FLAIR MRI.
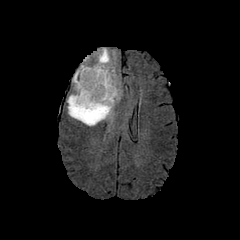
T1-weighted MR image.
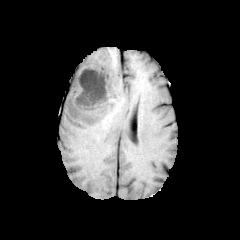
Post-contrast T1-weighted MR image.
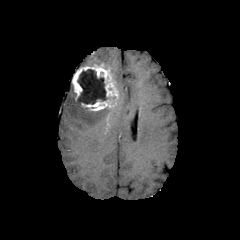
T2-weighted MR image.
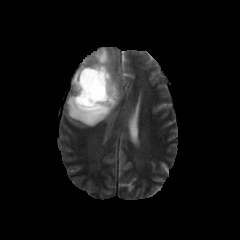
240x240 px; Brain
The enhancing tumor lies within bbox=[72, 55, 119, 110]. 2 edema regions are bounded by bbox=[93, 48, 120, 106]; bbox=[66, 91, 112, 126]. The non-enhancing tumor core is located at bbox=[75, 69, 106, 105].